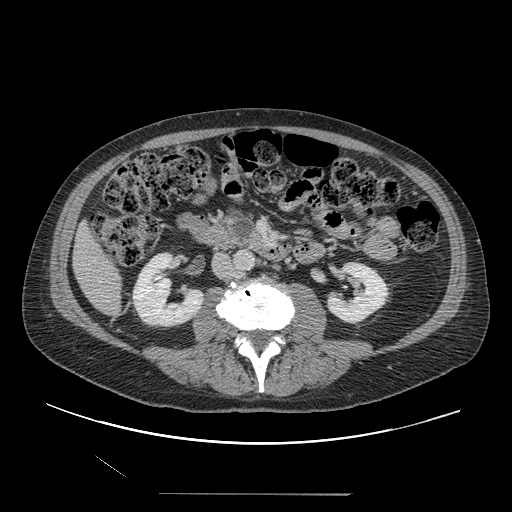
CT image
Findings:
* pancreatic tumor: 232,219,252,239
* pancreas: 211,209,264,249